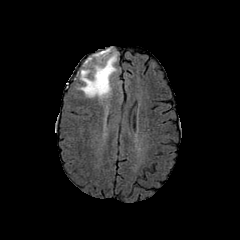
FLAIR MR image.
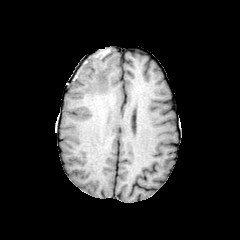
T1-weighted magnetic resonance.
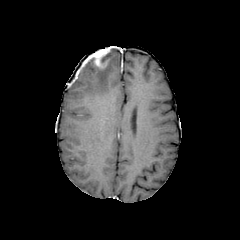
Post-contrast T1-weighted MR.
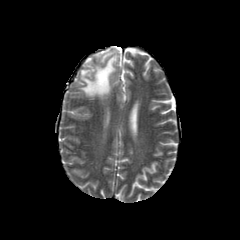
T2-weighted MRI.
Head.
<segmentation>
  <enhancing_tumor>l=82, t=47, r=112, b=65</enhancing_tumor>
  <non-enhancing_tumor_core>l=98, t=54, r=107, b=69; l=85, t=58, r=95, b=71</non-enhancing_tumor_core>
  <edema>l=75, t=49, r=119, b=99</edema>
</segmentation>